Slice 7 of 38. MRI. 36x52 px.

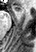
The anterior hippocampus is bounded by {"x1": 12, "y1": 5, "x2": 22, "y2": 11}.